FLAIR magnetic resonance.
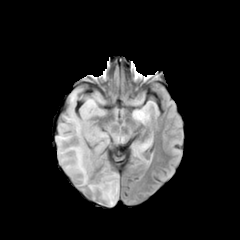
T1-weighted magnetic resonance.
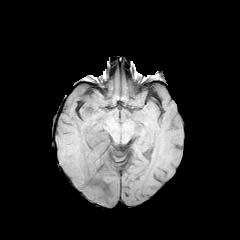
Post-contrast T1-weighted MRI.
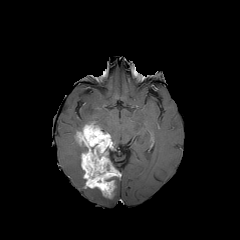
T2-weighted magnetic resonance.
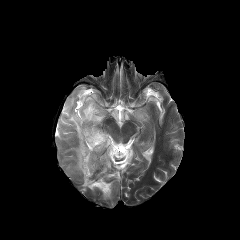
Head
Findings:
* edema: <box>87,178,119,204</box>, <box>56,89,105,175</box>, <box>132,109,146,122</box>
* enhancing tumor: <box>76,124,119,197</box>
* non-enhancing tumor core: <box>94,146,113,171</box>, <box>91,164,102,177</box>, <box>76,120,99,128</box>, <box>80,142,88,167</box>